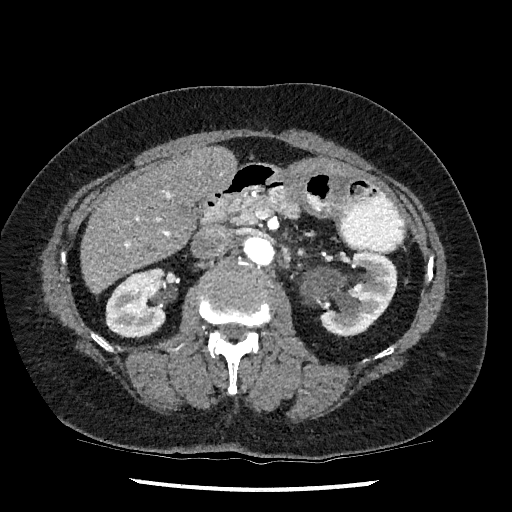 CT image
Liver at box(294, 160, 356, 178); box(80, 146, 236, 294).
Kidney at box(321, 251, 396, 335); box(106, 269, 176, 336).